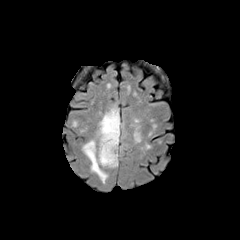
FLAIR MRI.
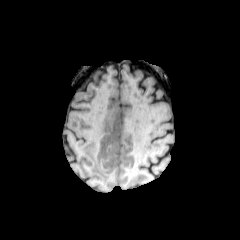
T1-weighted MR.
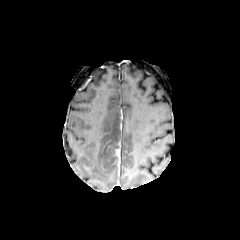
Same slice, post-contrast T1-weighted MR image.
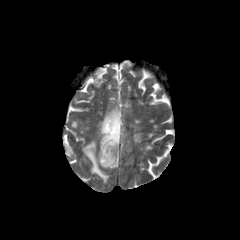
Same slice, T2-weighted MRI.
240x240
Enhancing tumor: bounding box left=115, top=143, right=120, bottom=169.
Non-enhancing tumor core: bounding box left=108, top=142, right=119, bottom=167.
Edema: bounding box left=82, top=106, right=120, bottom=183.